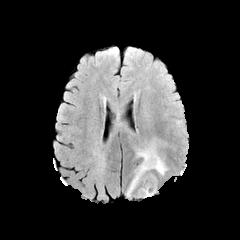
FLAIR MR.
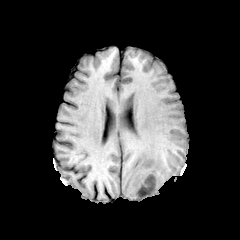
T1-weighted MR image.
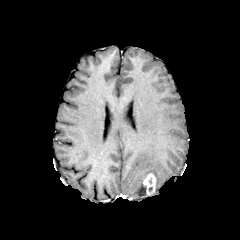
Same slice, post-contrast T1-weighted magnetic resonance.
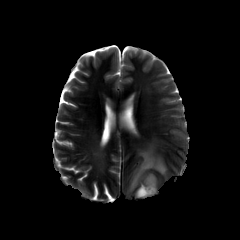
Same slice, T2-weighted MR.
Head
<segmentation>
  <edema>bbox=[126, 147, 167, 196]</edema>
  <enhancing_tumor>bbox=[143, 174, 155, 195]</enhancing_tumor>
</segmentation>